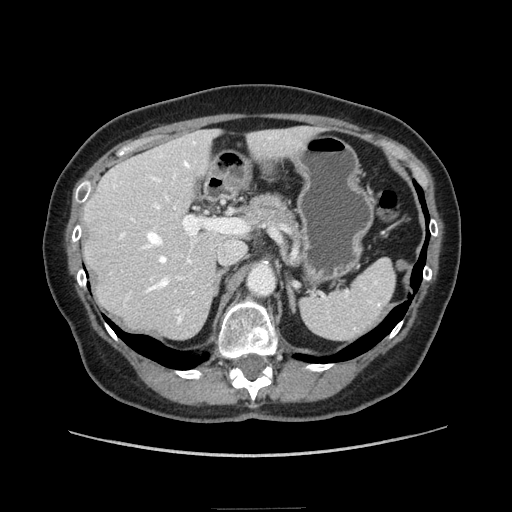

CT slice; 512x512

The pancreas is located at (243,194,298,244).